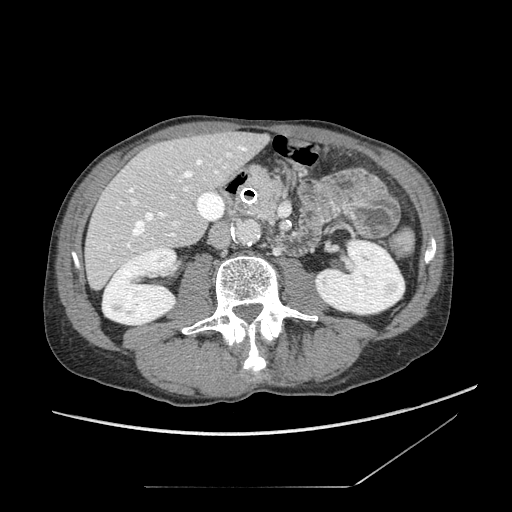
CT; Image size 512x512; Abdomen

Annotated regions:
- pancreas: [x1=248, y1=169, x2=280, y2=223]